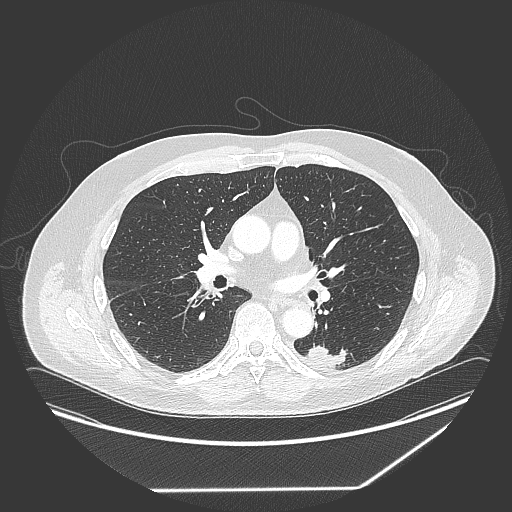
512x512 px. Chest. CT slice.

lung tumor: box(305, 342, 348, 368)